FLAIR MRI.
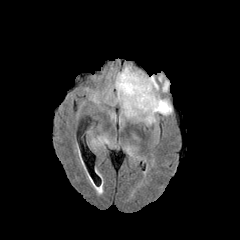
T1-weighted magnetic resonance.
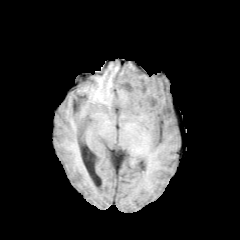
Post-contrast T1-weighted MR image.
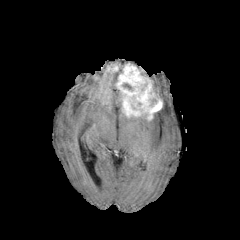
T2-weighted magnetic resonance.
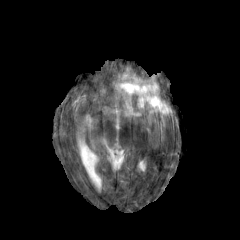
Enhancing tumor: bounding box bbox(115, 64, 162, 120).
Edema: bounding box bbox(96, 135, 109, 146); bbox(100, 69, 126, 124); bbox(127, 113, 158, 125); bbox(89, 92, 100, 104); bbox(158, 98, 172, 116); bbox(104, 107, 116, 121); bbox(148, 74, 169, 96).
Non-enhancing tumor core: bounding box bbox(122, 83, 133, 91).